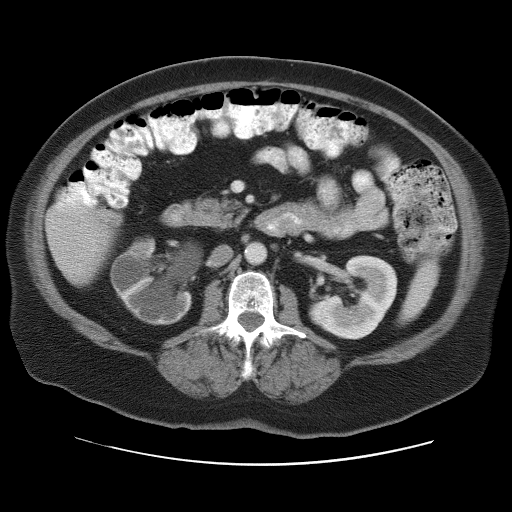

CT image
2 spleen regions are located at x1=407 y1=266 x2=431 y2=305, x1=401 y1=307 x2=417 y2=317.